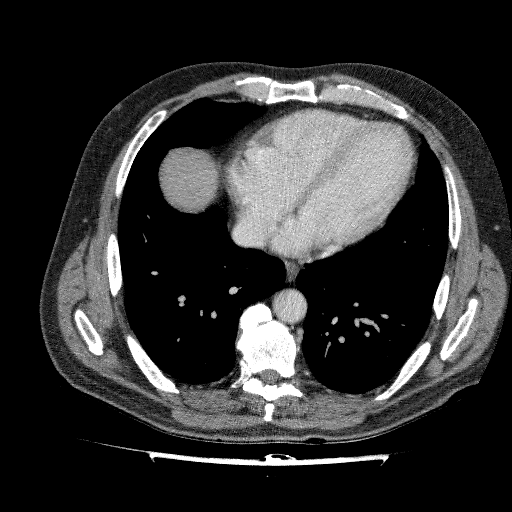 Image size 512x512, CT

The liver is at 159, 149, 218, 212.